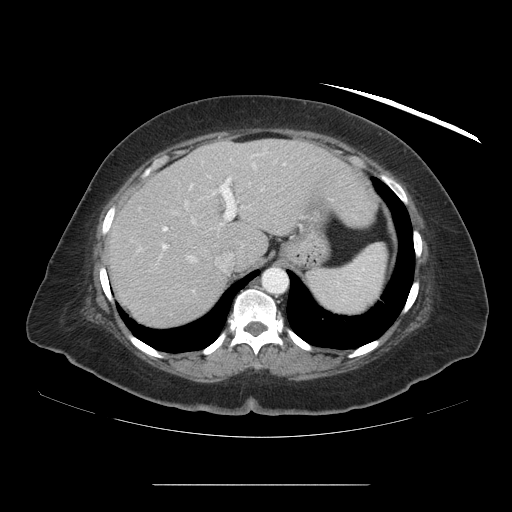
Image size 512x512, Abdomen, CT

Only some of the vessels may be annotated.
hepatic vessel: [191, 218, 195, 223], [215, 253, 233, 273], [197, 258, 197, 261], [252, 164, 253, 166], [161, 243, 167, 249], [212, 177, 236, 224], [241, 206, 243, 207], [162, 226, 167, 231], [189, 184, 193, 189], [184, 201, 187, 206], [236, 241, 244, 250], [187, 256, 193, 261]